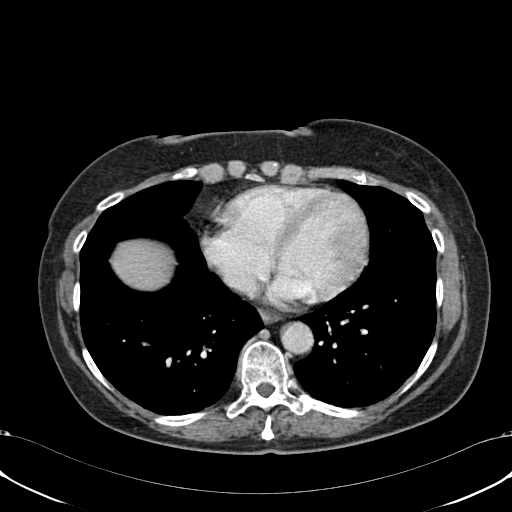

CT image

Liver: (114,242,168,287).